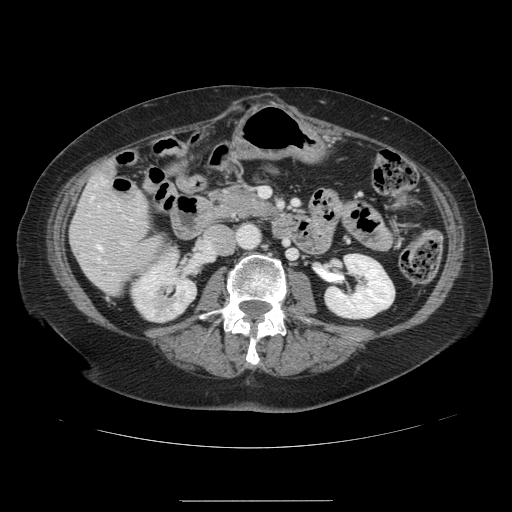 CT scan slice
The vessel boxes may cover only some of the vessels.
4 hepatic vessel regions appear at (97,245,100,248), (101,178,107,181), (123,243,126,244), (90,196,92,199).